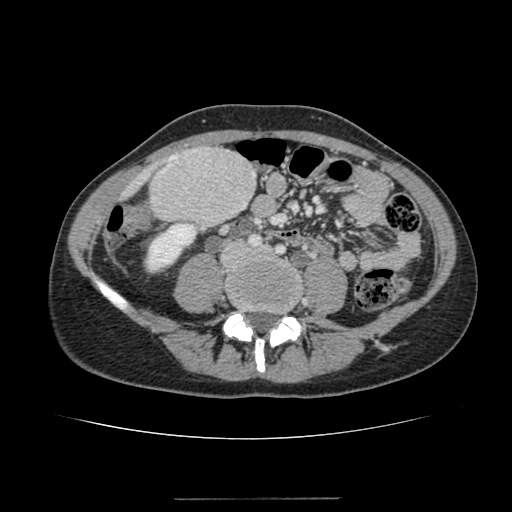
CT scan slice.
liver:
  - 120:164:157:201
kidney:
  - 148:224:195:269
hepatic_lesion:
  - 150:146:257:226